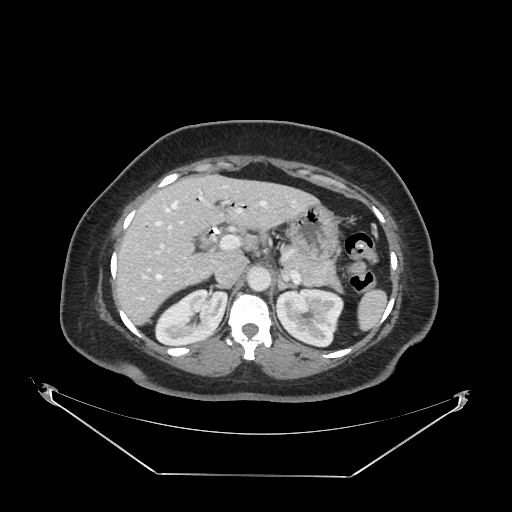 CT scan slice
Findings:
- pancreas: bbox=[291, 253, 340, 289]